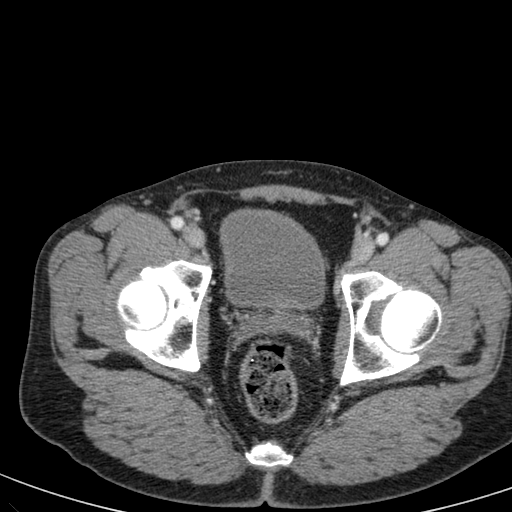

CT, Lower abdomen
urinary_bladder:
  - bbox=[220, 209, 323, 312]